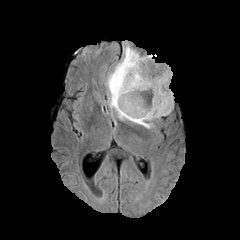
FLAIR MRI.
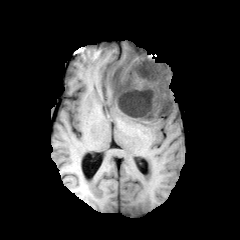
T1-weighted MR image.
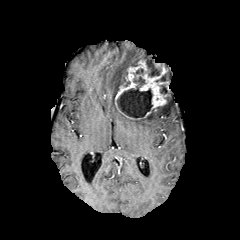
Post-contrast T1-weighted MRI.
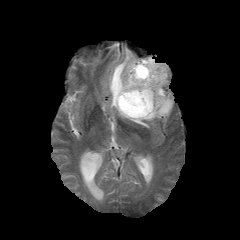
Same slice, T2-weighted MR image.
Brain
The edema is at (x1=104, y1=46, x2=172, y2=128). 3 non-enhancing tumor core regions are located at (x1=118, y1=76, x2=152, y2=116), (x1=160, y1=85, x2=166, y2=94), (x1=147, y1=60, x2=160, y2=76). The enhancing tumor appears at (x1=114, y1=59, x2=169, y2=120).